Brain
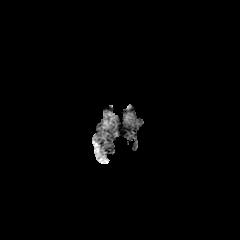
FLAIR MR.
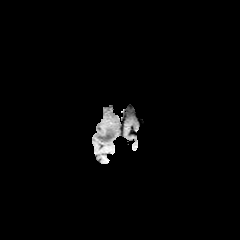
T1-weighted MRI.
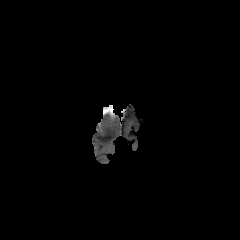
Post-contrast T1-weighted magnetic resonance.
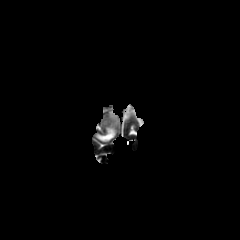
Same slice, T2-weighted MR image.
Annotated regions:
• enhancing tumor: {"x1": 103, "y1": 105, "x2": 115, "y2": 120}